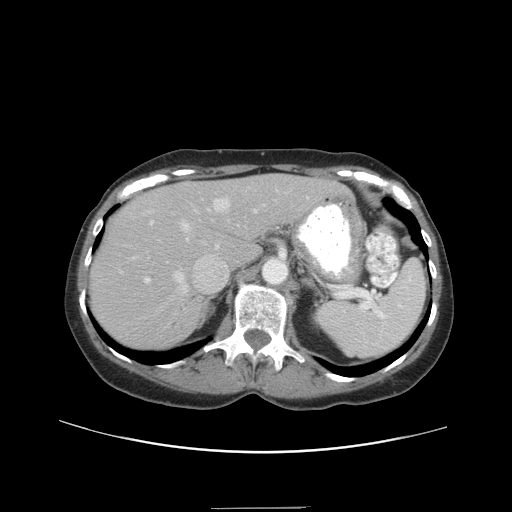

Liver, CT

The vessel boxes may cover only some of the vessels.
{"hepatic_vessel": ["region(254, 209, 257, 212)", "region(144, 278, 149, 282)", "region(182, 223, 189, 230)", "region(207, 209, 209, 210)", "region(149, 220, 153, 224)", "region(175, 272, 182, 281)", "region(263, 204, 264, 205)", "region(186, 238, 188, 239)", "region(214, 199, 229, 211)"]}